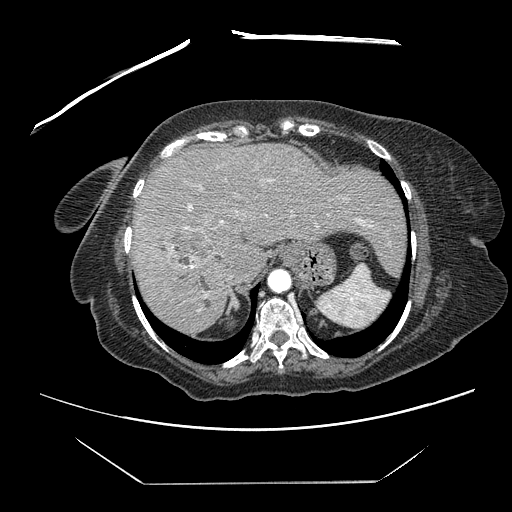 CT scan slice

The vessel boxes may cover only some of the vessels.
Annotated regions:
- hepatic vessel: left=200, top=186, right=201, bottom=188; left=190, top=266, right=192, bottom=267; left=188, top=205, right=191, bottom=209; left=356, top=219, right=368, bottom=226
- liver tumor: left=173, top=227, right=212, bottom=266